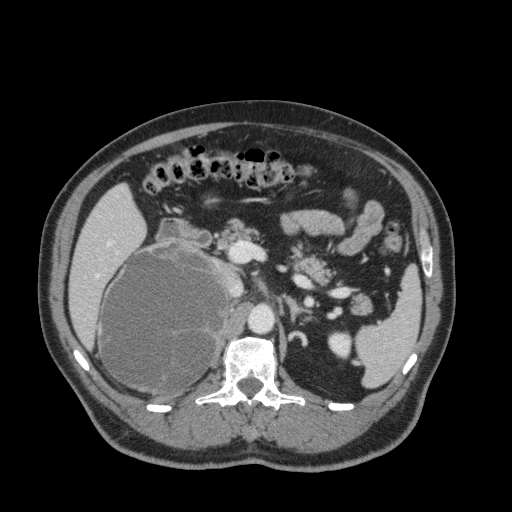 CT image. 512x512.

Annotated regions:
• liver: 70 185 145 348
• kidney: 329 334 350 355